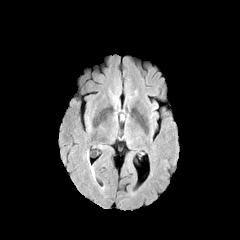
FLAIR MR.
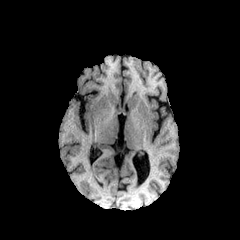
T1-weighted MRI.
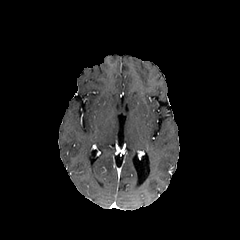
Post-contrast T1-weighted MR.
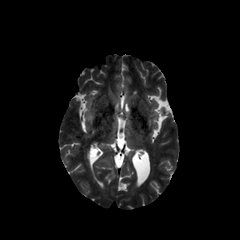
T2-weighted MR image.
Brain
The edema is bounded by bbox=[83, 150, 98, 185].